240x240; Head
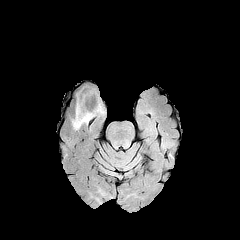
FLAIR MR image.
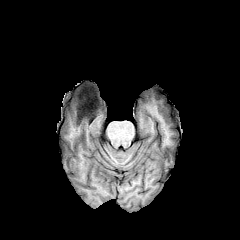
Same slice, T1-weighted MR image.
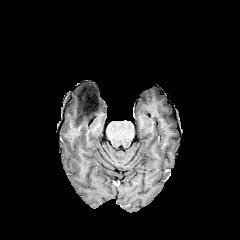
Post-contrast T1-weighted MRI of the same slice.
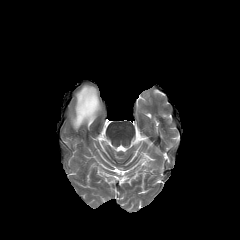
Same slice, T2-weighted MR.
Segmented structures:
* non-enhancing tumor core: (left=80, top=111, right=90, bottom=117)
* edema: (left=71, top=100, right=104, bottom=129)